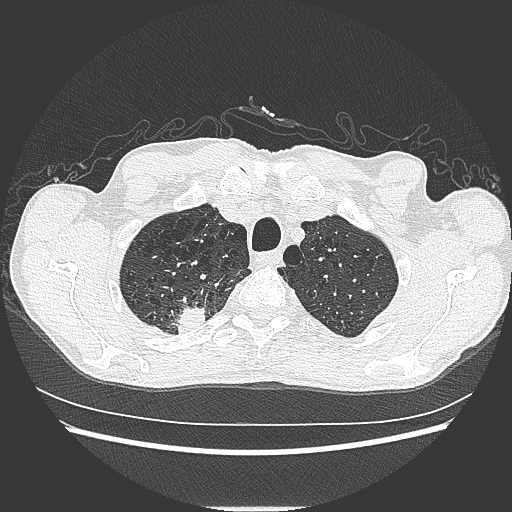 CT image

{"lung_tumor": [{"x1": 166, "y1": 299, "x2": 207, "y2": 335}]}